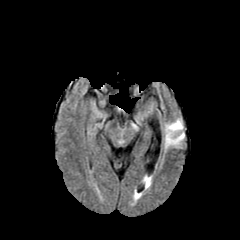
FLAIR MRI.
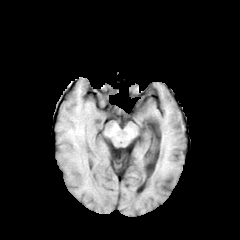
T1-weighted MR image.
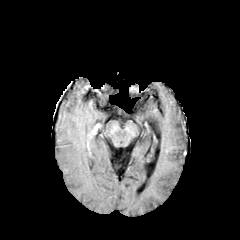
Post-contrast T1-weighted MRI.
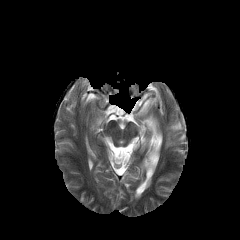
T2-weighted magnetic resonance.
Head.
The edema lies within rect(165, 118, 184, 147).